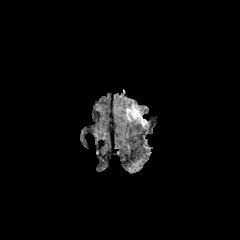
FLAIR MRI.
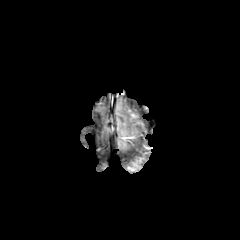
T1-weighted MRI.
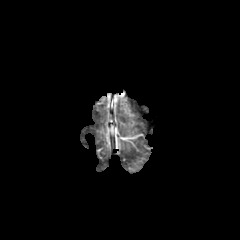
Post-contrast T1-weighted MRI.
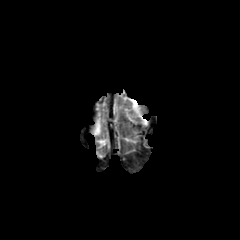
Same slice, T2-weighted MR image.
Brain.
Edema — {"x1": 123, "y1": 103, "x2": 147, "y2": 124}.